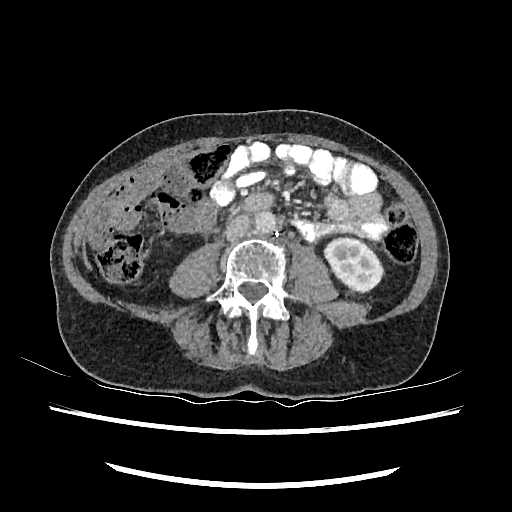
Abdomen, CT slice
- kidney: <box>325,239,381,290</box>